CT slice.

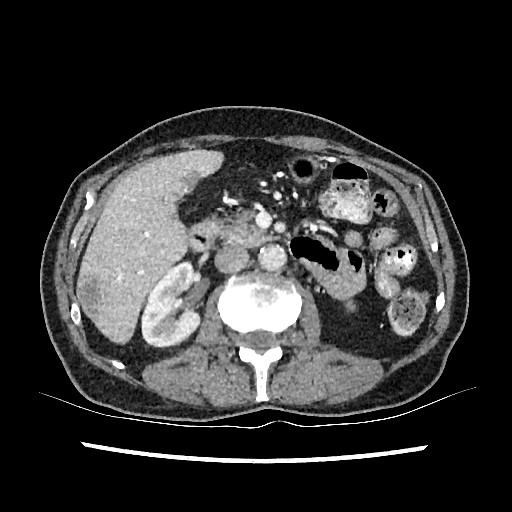 liver_lesion:
  - box(179, 170, 203, 187)
  - box(169, 213, 177, 219)
  - box(78, 278, 100, 315)
kidney:
  - box(142, 263, 199, 346)
liver:
  - box(79, 150, 222, 342)